Image width 424 mm; Computed tomography; Abdomen; Slice 54/96
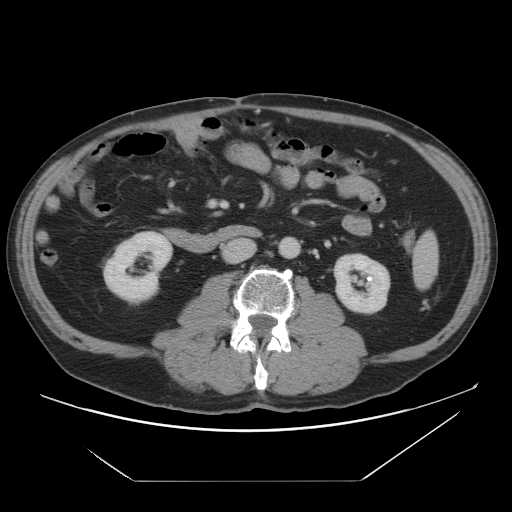 Kidney: bounding box left=104, top=232, right=170, bottom=299; left=335, top=254, right=389, bottom=312.